Slice index 560 | Image size 512x512 | CT slice
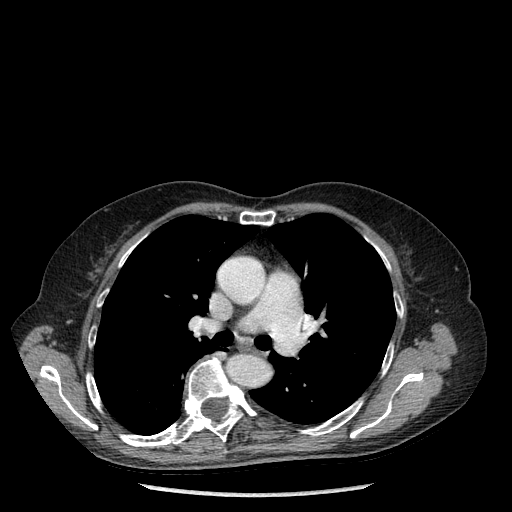 Segmented structures:
* bone: bbox(240, 210, 275, 225); bbox(374, 244, 390, 270); bbox(119, 357, 256, 447); bbox(394, 295, 403, 317); bbox(88, 326, 95, 346); bbox(97, 289, 108, 306); bbox(350, 372, 423, 438); bbox(86, 373, 101, 411); bbox(300, 399, 362, 435); bbox(39, 364, 97, 429); bbox(382, 343, 393, 375); bbox(118, 243, 136, 267)
* lung: bbox(250, 213, 395, 423); bbox(94, 215, 258, 434)